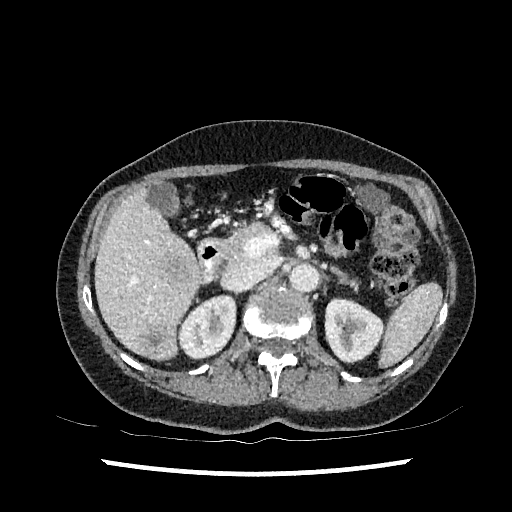
Image size 512x512, CT
focal liver lesion: [166,257,193,282], [140,326,174,355] | liver: [95,187,199,358] | kidney: [180,296,235,357], [325,300,382,361]